CT; Liver 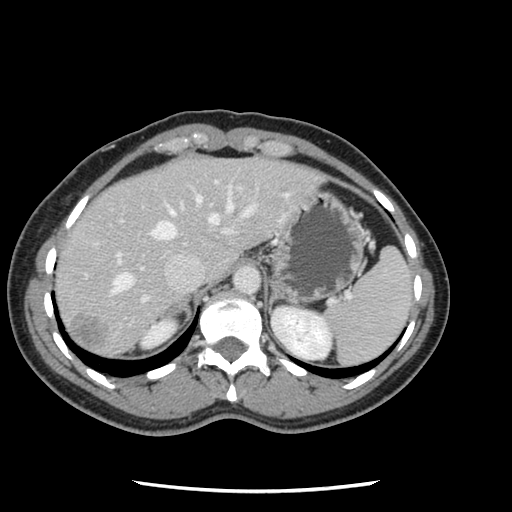 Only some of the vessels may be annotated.
The liver tumor appears at region(70, 317, 104, 351). 11 hepatic vessel regions appear at region(180, 202, 182, 207); region(226, 185, 232, 210); region(141, 296, 147, 301); region(151, 221, 175, 238); region(223, 229, 229, 232); region(243, 205, 255, 215); region(195, 194, 200, 201); region(116, 253, 120, 262); region(209, 214, 217, 224); region(112, 273, 132, 291); region(167, 205, 173, 214).